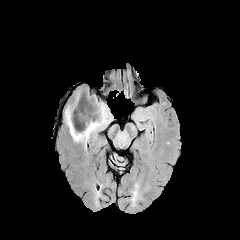
FLAIR MR image.
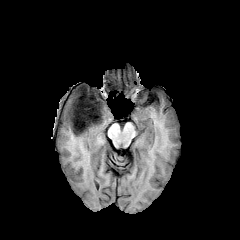
T1-weighted magnetic resonance.
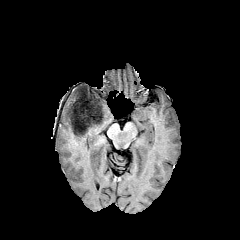
Same slice, post-contrast T1-weighted MR image.
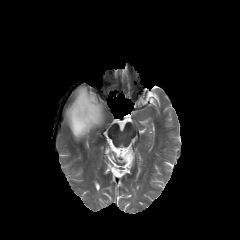
T2-weighted MRI.
Image size 240x240.
Edema — bbox(64, 100, 108, 146).
Non-enhancing tumor core — bbox(73, 95, 102, 134).